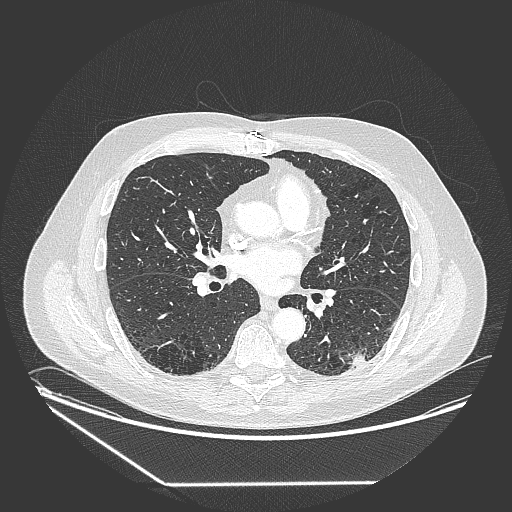
CT

Findings:
* lung tumor: left=350, top=354, right=367, bottom=370